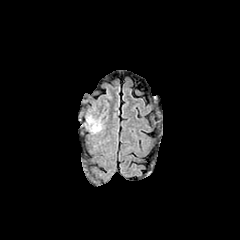
FLAIR MRI.
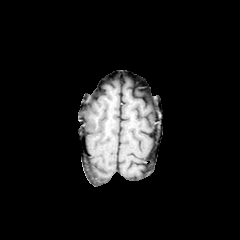
Same slice, T1-weighted magnetic resonance.
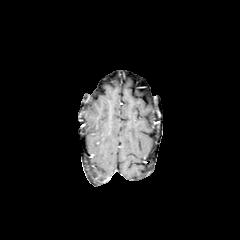
Post-contrast T1-weighted MR of the same slice.
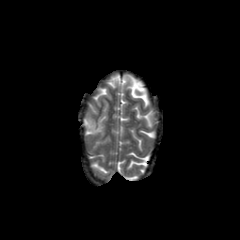
T2-weighted magnetic resonance.
240x240 px
The edema is located at <box>92,125,100,132</box>.